CT; 512x512
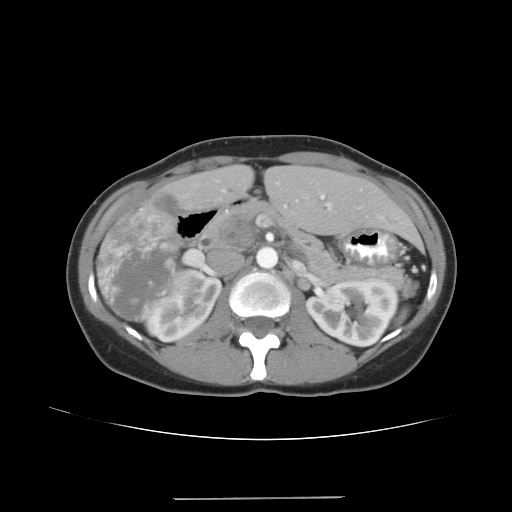
<segmentation>
  <pancreatic_tumor>[222,215,254,249]</pancreatic_tumor>
  <pancreas>[206,200,418,298]</pancreas>
</segmentation>